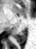 MR

• posterior hippocampus: box=[16, 31, 25, 43]